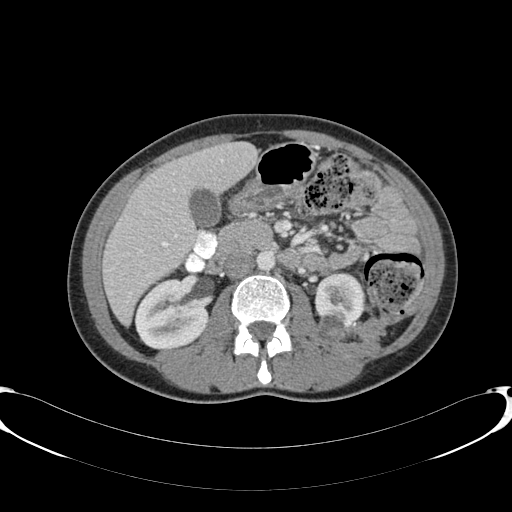

512x512 px; CT scan slice
• liver: (103, 142, 255, 324)
• kidney: (136, 278, 208, 347), (316, 274, 362, 331)